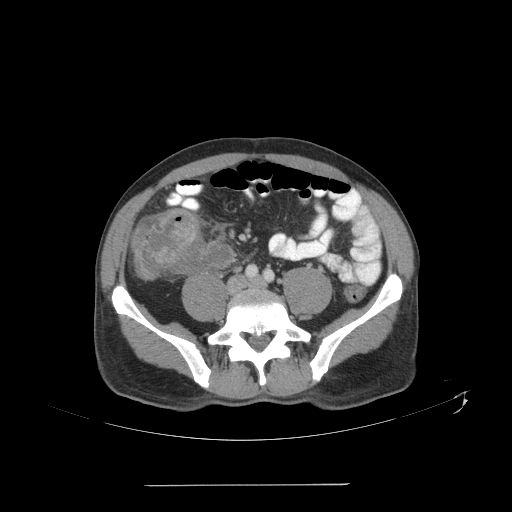 Image size 512x512. CT scan slice.
colon_tumor:
  - x1=133 y1=209 x2=205 y2=281